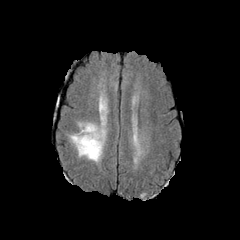
FLAIR MR image.
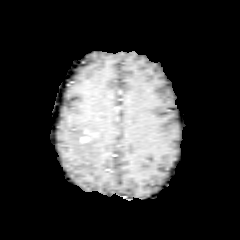
T1-weighted MR.
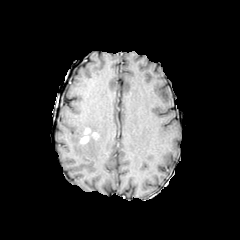
Post-contrast T1-weighted MRI.
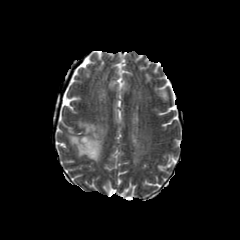
T2-weighted MR.
240x240 px
Edema = bbox=[70, 129, 105, 161]; bbox=[84, 123, 97, 134].
Enhancing tumor = bbox=[79, 127, 95, 145].